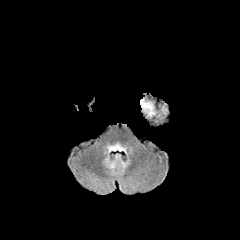
FLAIR MR.
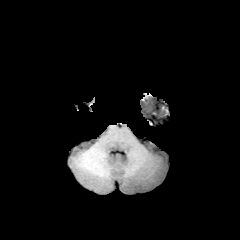
T1-weighted magnetic resonance of the same slice.
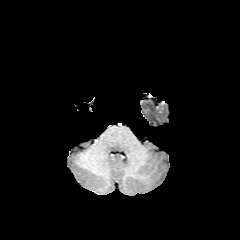
Same slice, post-contrast T1-weighted MRI.
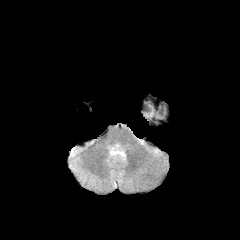
T2-weighted MR.
Brain | 240x240
Edema — (x1=146, y1=104, x2=155, y2=117).